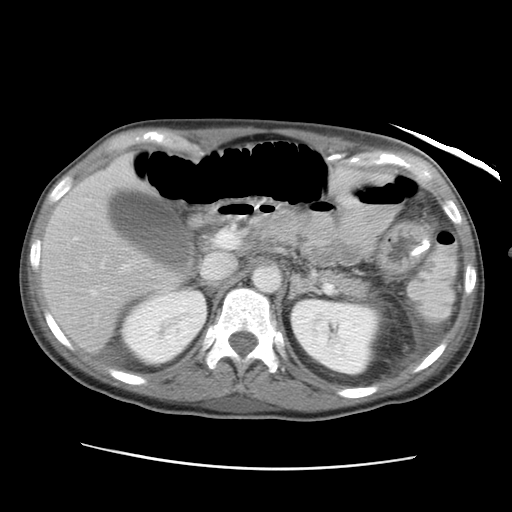

Computed tomography
Segmented structures:
- liver: l=41, t=162, r=182, b=351; l=337, t=187, r=367, b=210
- kidney: l=291, t=299, r=377, b=373; l=122, t=290, r=206, b=362